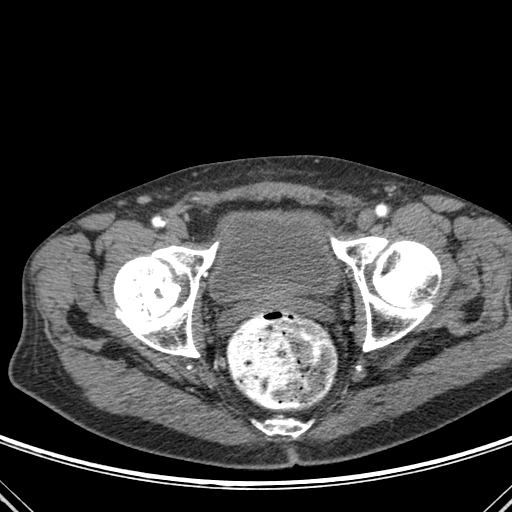 Lower abdomen. CT.

Urinary bladder — bbox(210, 208, 344, 298).
Bone — bbox(330, 231, 441, 351); bbox(254, 419, 311, 437); bbox(113, 242, 218, 357).